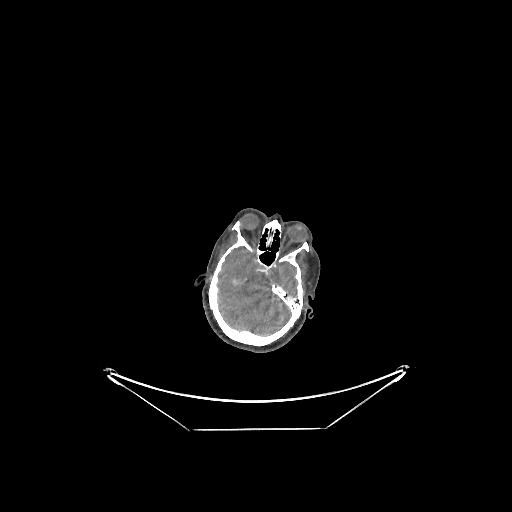

Brain. Computed tomography. {"brain": ["217 246 297 335"]}